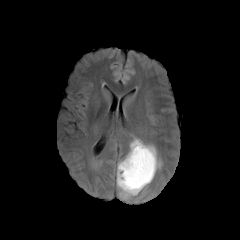
FLAIR MR.
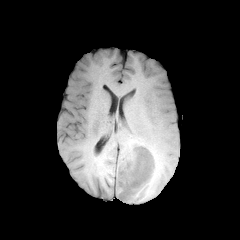
T1-weighted MR image.
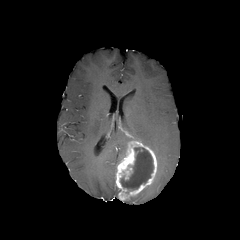
Same slice, post-contrast T1-weighted MRI.
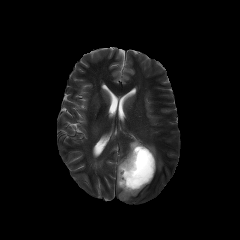
T2-weighted magnetic resonance.
The non-enhancing tumor core is located at x1=121 y1=147 x2=153 y2=188. The enhancing tumor is at x1=115 y1=142 x2=156 y2=199. 2 edema regions are bounded by x1=129 y1=135 x2=162 y2=170, x1=117 y1=151 x2=126 y2=164.